Lower abdomen. CT image. Field of view 378 mm wide, 0.80 mm slice spacing. 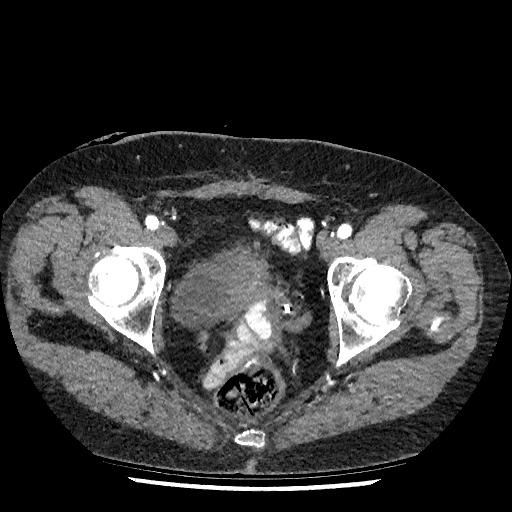 The urinary bladder is located at l=171, t=242, r=269, b=327.